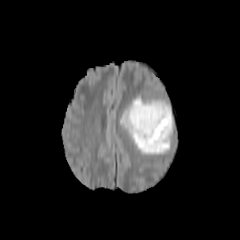
FLAIR magnetic resonance.
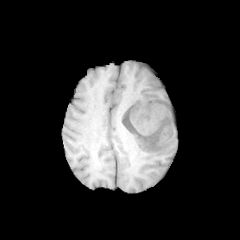
T1-weighted MRI.
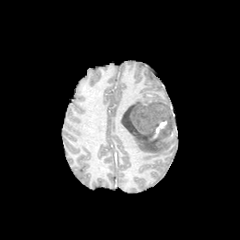
Post-contrast T1-weighted MRI of the same slice.
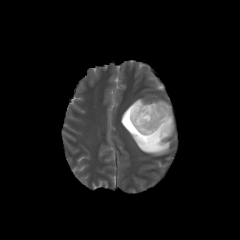
T2-weighted MR image.
2 edema regions are located at x1=119, y1=96, x2=170, y2=154; x1=148, y1=97, x2=171, y2=111. The non-enhancing tumor core is at x1=122, y1=101, x2=173, y2=143. The enhancing tumor is at x1=148, y1=120, x2=167, y2=140.